Field of view 400 mm wide, 0.80 mm slice spacing, 512x512 px, CT image
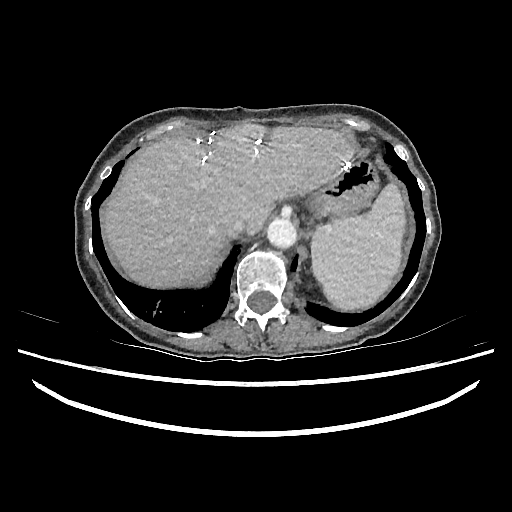

<segmentation>
  <liver>left=106, top=124, right=351, bottom=286</liver>
</segmentation>